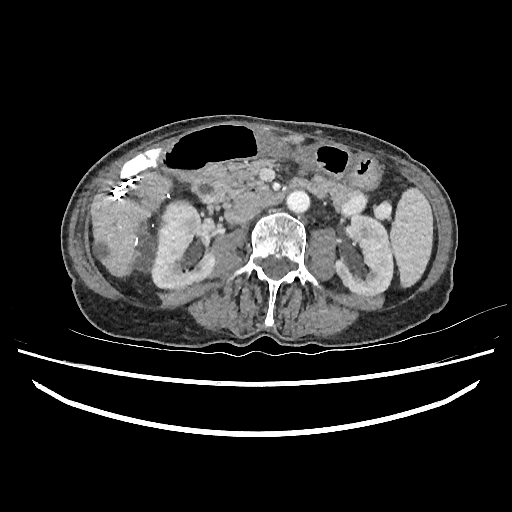

CT slice
2 kidney regions are bounded by 152, 203, 224, 288; 335, 214, 392, 295. 2 liver lesion regions are bounded by 94, 244, 104, 258; 135, 240, 150, 271. 2 liver regions appear at 289, 135, 304, 142; 92, 172, 171, 276.